CT image
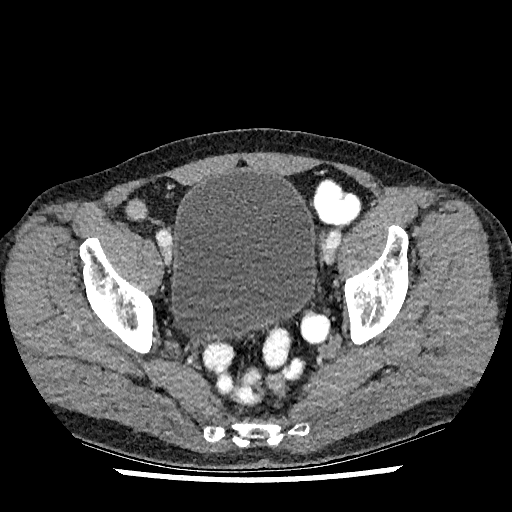

<segmentation>
  <urinary_bladder>171:170:314:345</urinary_bladder>
</segmentation>